Slice 132/155, Brain, Field of view 240 mm wide, 1.00 mm slice spacing
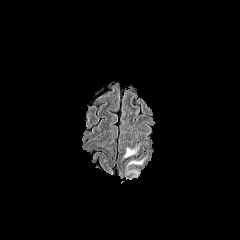
FLAIR MR.
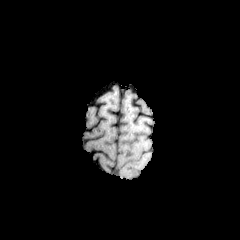
T1-weighted MR image.
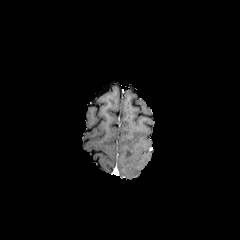
Same slice, post-contrast T1-weighted MR.
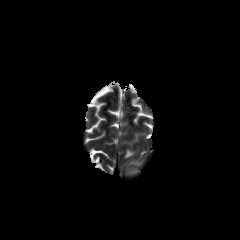
T2-weighted MR.
Edema: region(125, 161, 141, 175); region(125, 146, 139, 157).